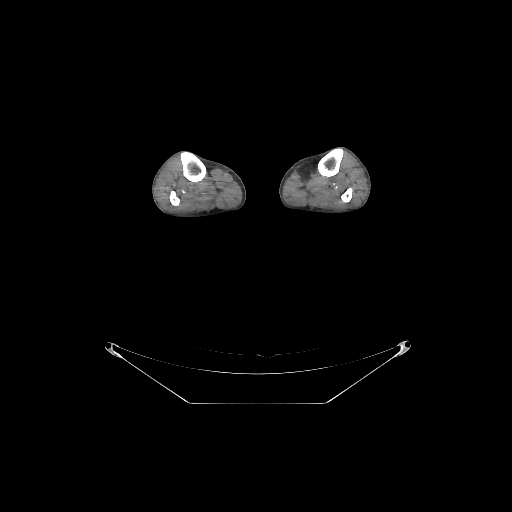

CT slice. Image size 512x512.
Bone — rect(318, 148, 343, 176); rect(169, 191, 179, 205); rect(181, 152, 205, 181); rect(341, 188, 352, 202).